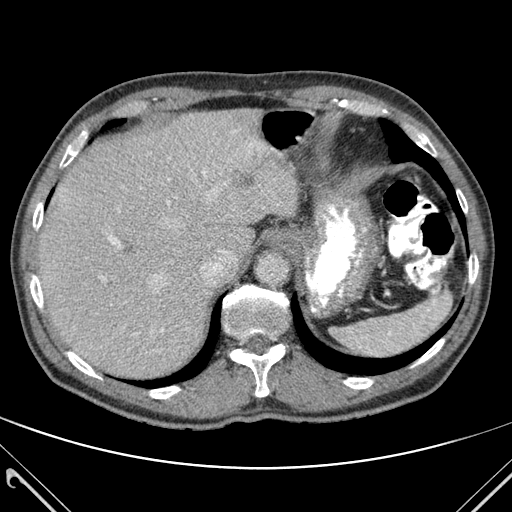

Liver, Computed tomography

Liver: bounding box box(39, 109, 296, 378).
Lung: bounding box box(379, 119, 465, 231); box(135, 301, 220, 388); box(291, 296, 450, 374); box(105, 120, 123, 127).
Focal liver lesion: bounding box box(231, 168, 254, 187).
Bone: bounding box box(33, 203, 42, 228); box(67, 352, 100, 378); box(223, 285, 288, 337); box(60, 145, 77, 166); box(230, 344, 284, 396); box(150, 386, 179, 398); box(415, 339, 444, 364); box(344, 378, 372, 388); box(30, 275, 42, 307); box(469, 256, 478, 282); box(412, 131, 435, 155); box(457, 190, 467, 212).